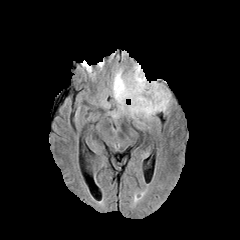
FLAIR magnetic resonance.
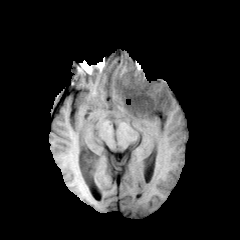
Same slice, T1-weighted MR.
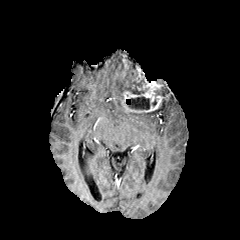
Same slice, post-contrast T1-weighted MR image.
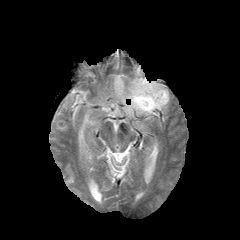
T2-weighted MRI.
Head
<segmentation>
  <enhancing_tumor>122 69 169 113</enhancing_tumor>
  <non-enhancing_tumor_core>123 78 144 94, 129 97 149 109, 155 87 165 96</non-enhancing_tumor_core>
  <edema>112 65 133 104, 158 85 170 110, 128 111 156 119</edema>
</segmentation>